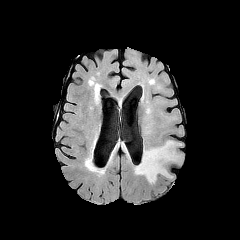
FLAIR MR.
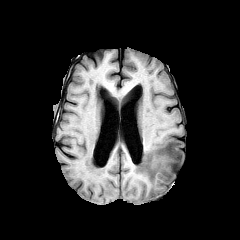
Same slice, T1-weighted MRI.
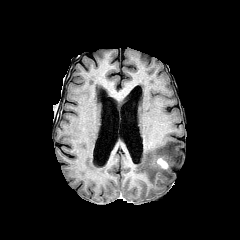
Same slice, post-contrast T1-weighted MR.
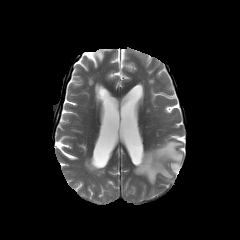
T2-weighted MR.
The edema is bounded by 134, 140, 181, 183. The enhancing tumor appears at 155, 157, 168, 169.